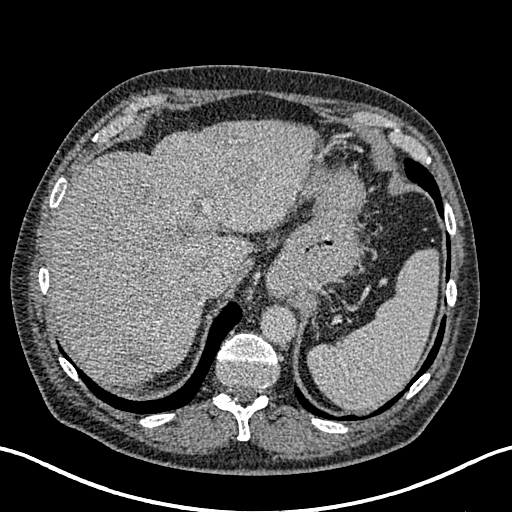 CT slice. Abdomen.

5 hepatic lesion regions are bounded by <box>188,205,205,219</box>, <box>135,222,213,309</box>, <box>199,185,213,201</box>, <box>225,159,260,187</box>, <box>117,344,163,377</box>. The liver appears at <box>49,121,316,386</box>.